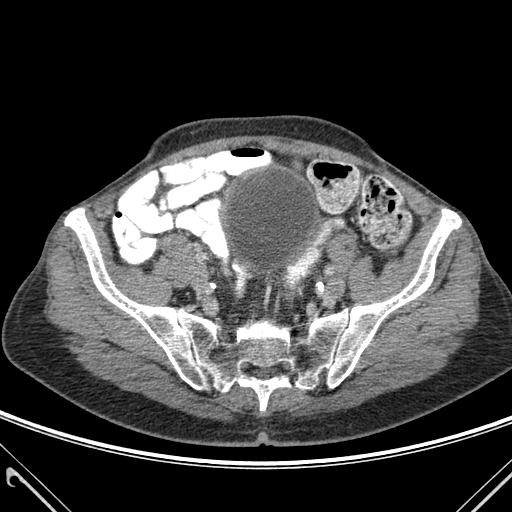
Image size 512x512 | CT image
bone:
  - 65, 208, 461, 410